Brain; Slice index 43
FLAIR magnetic resonance.
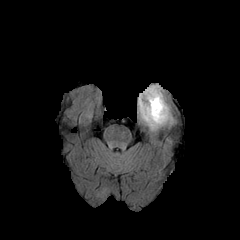
T1-weighted magnetic resonance.
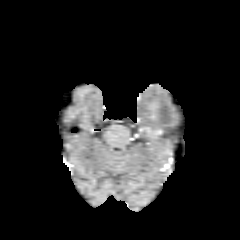
Post-contrast T1-weighted MR.
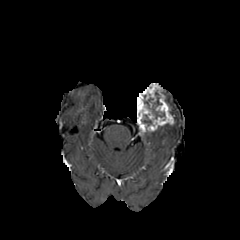
T2-weighted MRI.
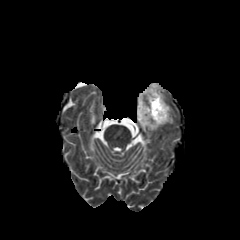
The non-enhancing tumor core is bounded by 142, 89, 165, 123. The enhancing tumor appears at 137, 85, 174, 130.